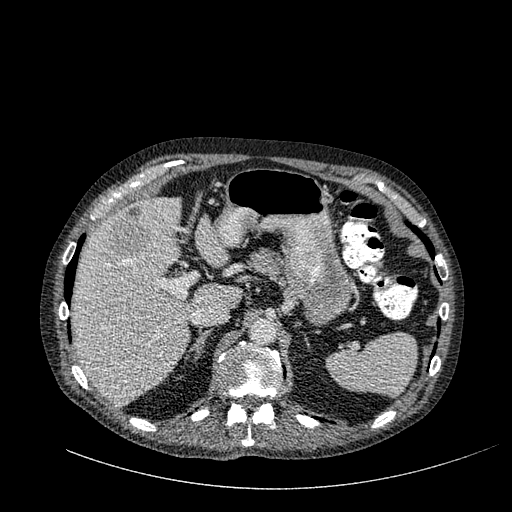

Liver. CT slice.

The liver lesion is located at 108 207 152 258. 2 liver regions appear at 72 198 241 404, 196 216 227 265.